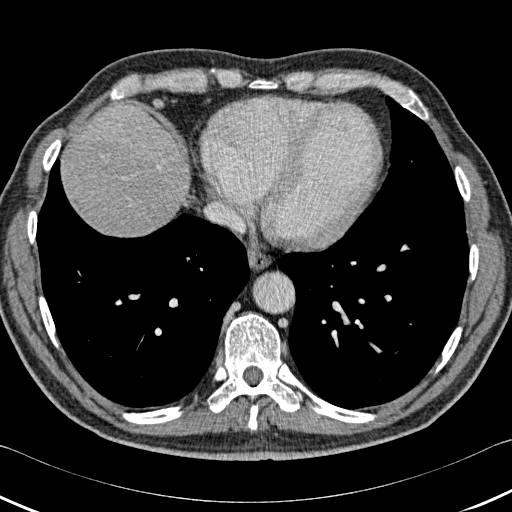
CT

The liver is located at <box>73,109,183,236</box>. 13 bone regions are bounded by <box>397,90,428,119</box>, <box>208,314,375,423</box>, <box>123,407,182,424</box>, <box>27,211,36,243</box>, <box>435,327,461,372</box>, <box>469,244,478,279</box>, <box>455,166,470,201</box>, <box>111,83,127,99</box>, <box>215,367,226,380</box>, <box>249,80,277,88</box>, <box>248,404,257,429</box>, <box>43,139,60,170</box>, <box>39,297,57,347</box>. 2 lung regions are bounded by <box>36,159,251,407</box>, <box>270,95,469,409</box>.